Slice 101/251, Chest, Computed tomography, Field of view 466x466 mm
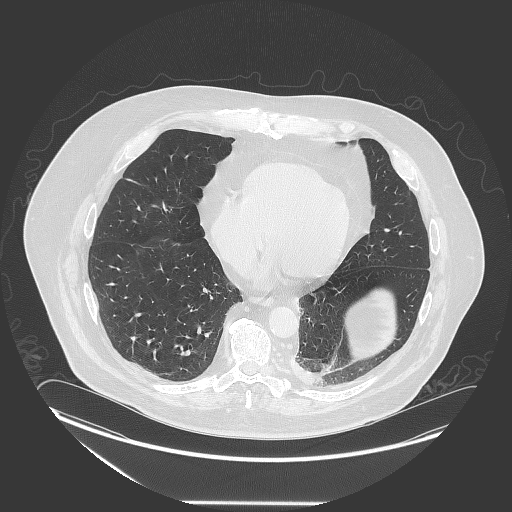

lung_tumor:
  - rect(292, 351, 342, 388)